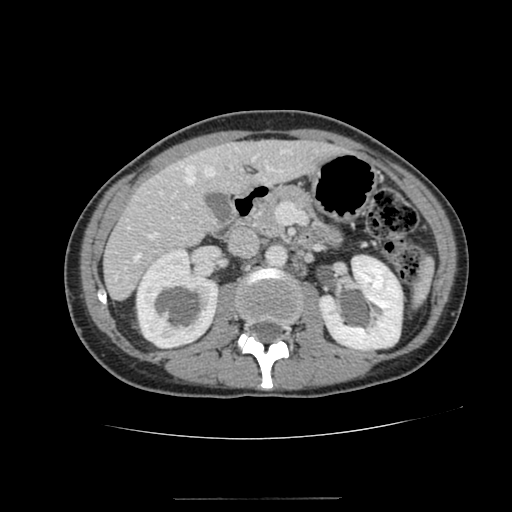
CT image
The liver lies within box=[103, 139, 347, 300]. 2 kidney regions are bounded by box=[320, 256, 402, 349]; box=[137, 249, 217, 347].